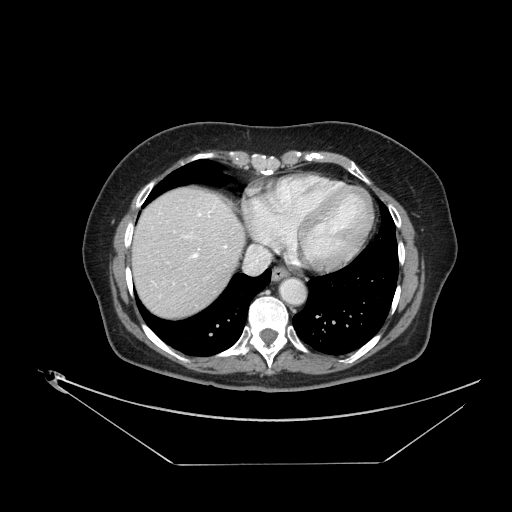

Liver. CT image.
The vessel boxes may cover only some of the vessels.
Hepatic vessel — bbox(223, 245, 226, 248); bbox(183, 233, 191, 237); bbox(197, 211, 202, 216); bbox(245, 246, 269, 272); bbox(190, 249, 199, 258); bbox(206, 204, 215, 217).